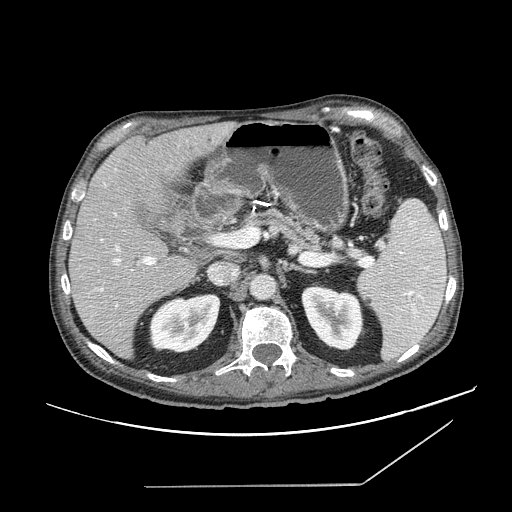
Computed tomography

pancreas: 244 211 319 250